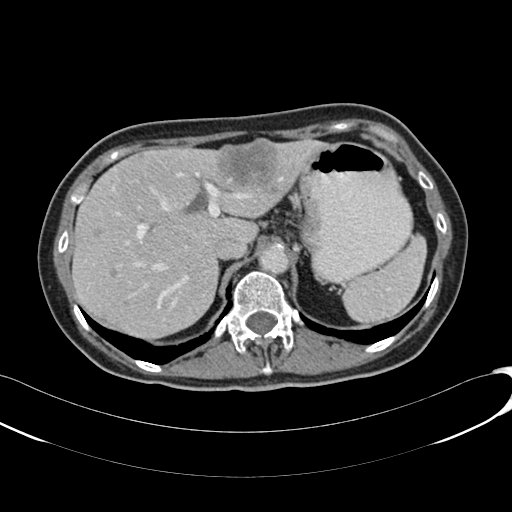 512x512 px | CT image | Liver
liver:
  - (x1=72, y1=140, x2=329, y2=336)
focal_liver_lesion:
  - (x1=217, y1=141, x2=278, y2=193)
  - (x1=94, y1=229, x2=101, y2=238)